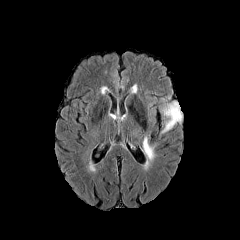
FLAIR MRI.
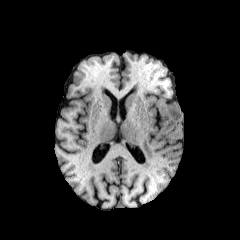
T1-weighted magnetic resonance of the same slice.
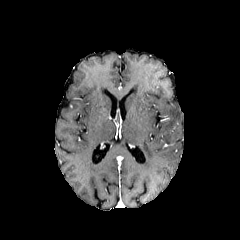
Post-contrast T1-weighted MR.
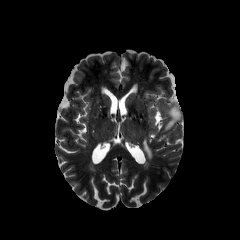
T2-weighted magnetic resonance.
Head.
Edema = (left=141, top=134, right=155, bottom=166), (left=161, top=104, right=181, bottom=133).